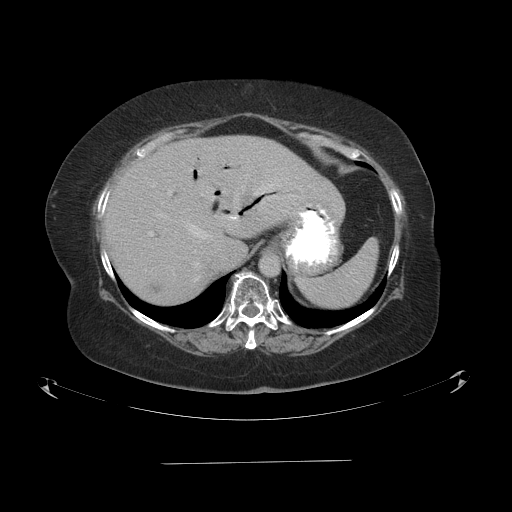
CT image | Image size 512x512 | Liver
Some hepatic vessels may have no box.
- liver tumor: rect(146, 278, 161, 300)
- hepatic vessel: rect(185, 223, 210, 238); rect(200, 170, 202, 172); rect(199, 183, 212, 199); rect(149, 232, 152, 234); rect(229, 219, 230, 220)